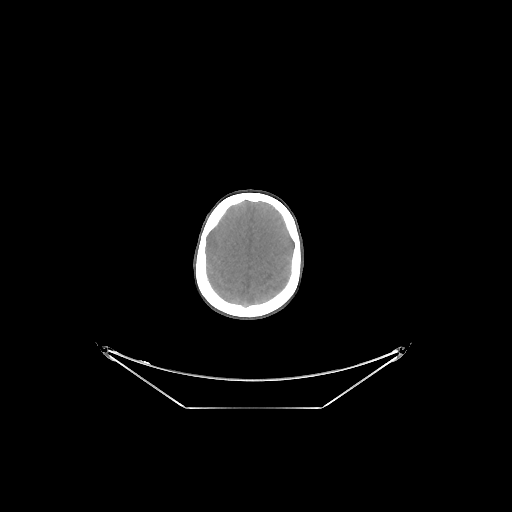
Brain; CT
The brain is bounded by 205, 200, 294, 306. The bone is at 196, 193, 300, 316.